FLAIR MR.
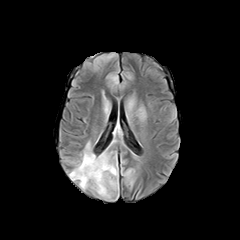
T1-weighted magnetic resonance.
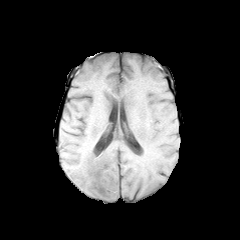
Post-contrast T1-weighted MR image.
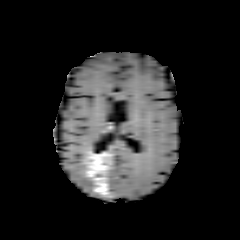
T2-weighted MR.
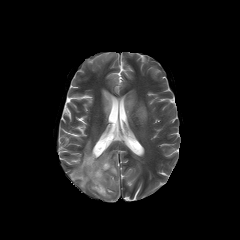
Head; Image size 240x240
enhancing_tumor:
  - rect(86, 154, 107, 195)
non-enhancing_tumor_core:
  - rect(101, 179, 109, 193)
edema:
  - rect(102, 160, 117, 176)
  - rect(70, 146, 91, 187)